FLAIR MR.
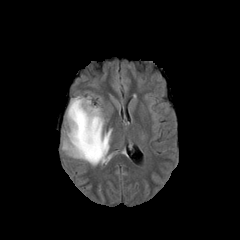
T1-weighted MRI.
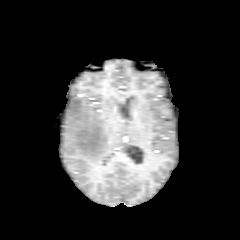
Post-contrast T1-weighted MRI.
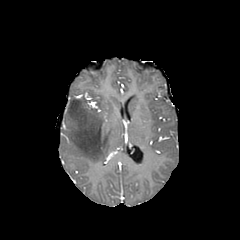
T2-weighted magnetic resonance.
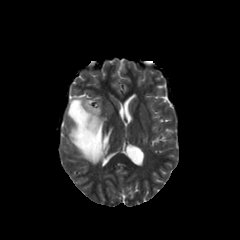
Image size 240x240
edema: bbox=[62, 98, 111, 164]